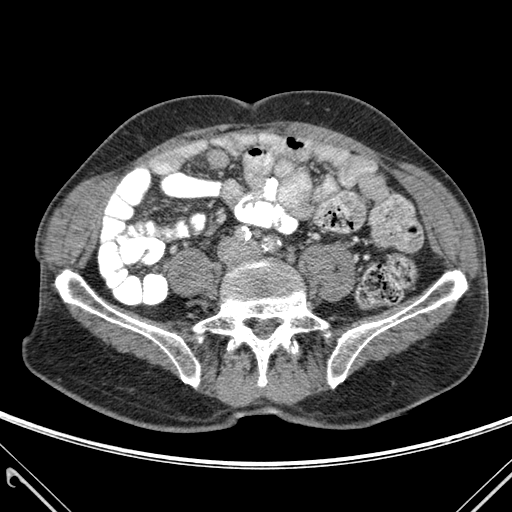
Computed tomography, 512x512
Segmented structures:
- bone: (x1=291, y1=341, x2=297, y2=353), (x1=327, y1=270, x2=466, y2=387), (x1=193, y1=262, x2=327, y2=385), (x1=56, y1=270, x2=199, y2=386)